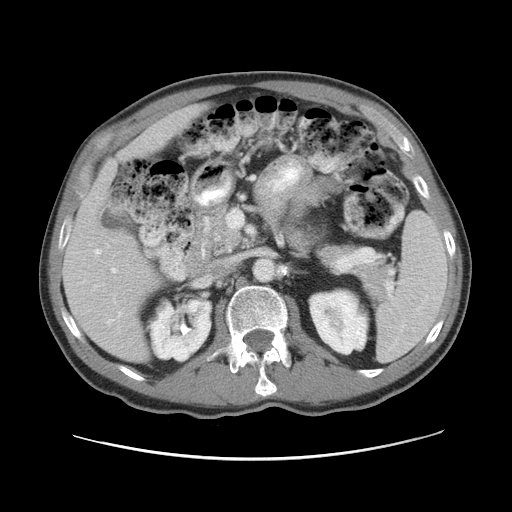
Computed tomography | Image size 512x512
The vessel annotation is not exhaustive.
hepatic vessel: 107, 319, 113, 324; 95, 249, 100, 253; 112, 268, 116, 271; 118, 312, 121, 316